Chest, Field of view 500 mm wide, 3.27 mm slice spacing, CT image 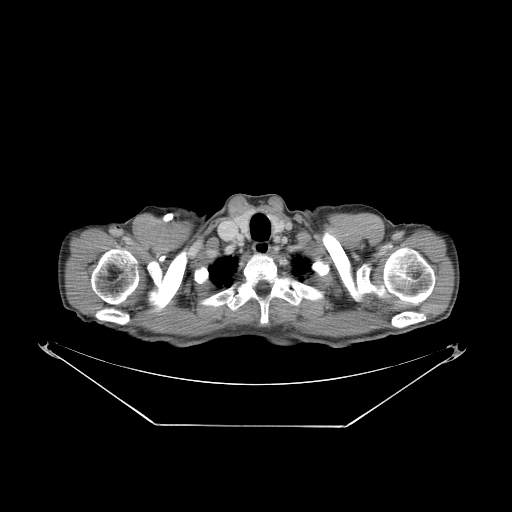
11 bone regions are bounded by {"x1": 148, "y1": 252, "x2": 189, "y2": 309}, {"x1": 91, "y1": 249, "x2": 138, "y2": 304}, {"x1": 323, "y1": 232, "x2": 434, "y2": 303}, {"x1": 312, "y1": 261, "x2": 328, "y2": 275}, {"x1": 164, "y1": 214, "x2": 172, "y2": 221}, {"x1": 392, "y1": 312, "x2": 425, "y2": 327}, {"x1": 97, "y1": 309, "x2": 128, "y2": 324}, {"x1": 228, "y1": 297, "x2": 234, "y2": 307}, {"x1": 202, "y1": 295, "x2": 221, "y2": 305}, {"x1": 238, "y1": 255, "x2": 322, "y2": 321}, {"x1": 195, "y1": 267, "x2": 207, "y2": 282}. 2 lung regions are located at {"x1": 208, "y1": 256, "x2": 237, "y2": 288}, {"x1": 291, "y1": 254, "x2": 311, "y2": 279}.